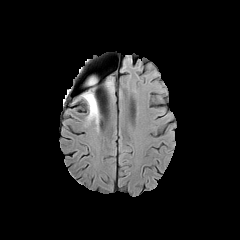
FLAIR MR image.
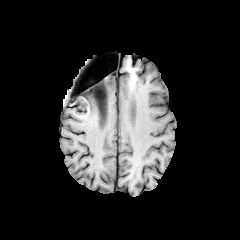
T1-weighted MR image.
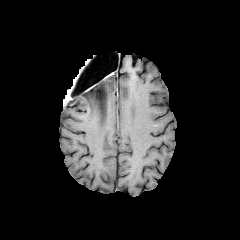
Post-contrast T1-weighted MRI of the same slice.
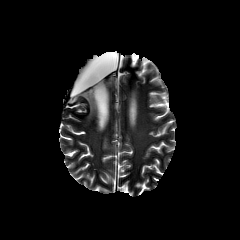
T2-weighted MR image.
Brain. 240x240.
2 edema regions are located at x1=80, y1=77, x2=99, y2=129; x1=106, y1=80, x2=114, y2=98. The non-enhancing tumor core lies within x1=88, y1=90, x2=101, y2=117.